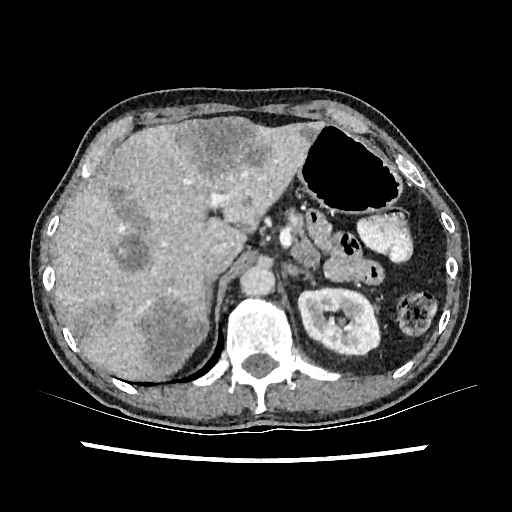
CT slice. Abdomen.

focal_liver_lesion:
  - (174, 117, 272, 181)
  - (253, 213, 262, 224)
  - (239, 194, 253, 207)
  - (135, 298, 205, 375)
  - (298, 124, 319, 143)
  - (156, 277, 174, 291)
  - (108, 186, 151, 273)
  - (72, 303, 117, 344)
kidney:
  - (299, 289, 379, 354)
liver:
  - (54, 122, 328, 377)